Slice 105/155; Field of view 240 mm wide, 1.00 mm slice spacing; Brain
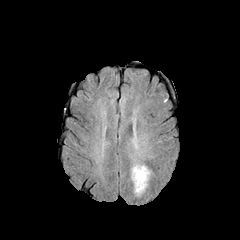
FLAIR MR image.
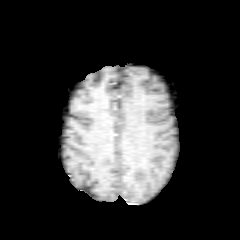
T1-weighted MRI.
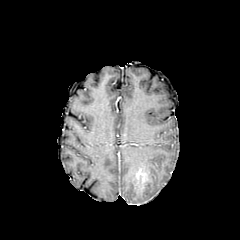
Same slice, post-contrast T1-weighted MRI.
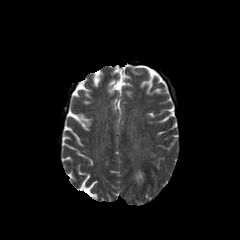
T2-weighted MRI of the same slice.
edema: left=132, top=165, right=149, bottom=192